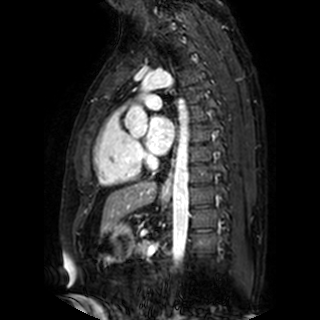

Cardiac; MRI slice; 320x320
<segmentation>
  <left_atrium>(left=145, top=117, right=173, bottom=154)</left_atrium>
</segmentation>